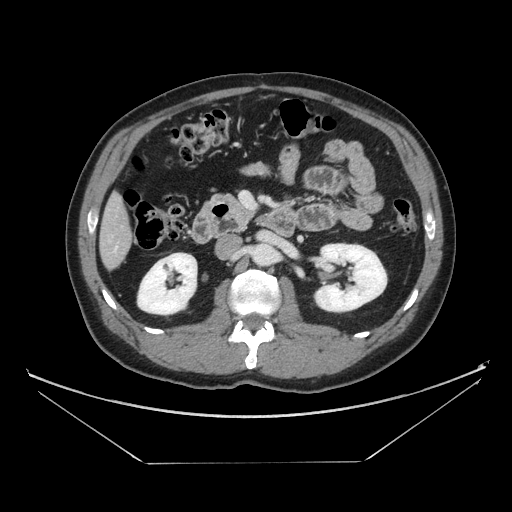
CT slice. Abdomen.
Pancreatic tumor = <box>229,201,243,213</box>.
Pancreas = <box>231,205,252,226</box>.